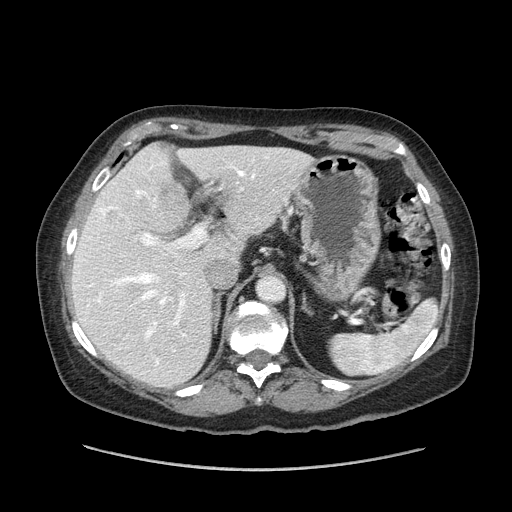 Abdomen. 512x512 px. CT slice.

The pancreas appears at rect(360, 299, 370, 315).